FLAIR magnetic resonance.
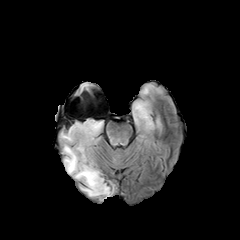
T1-weighted MR image.
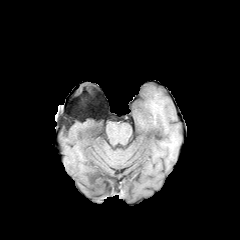
Post-contrast T1-weighted MRI.
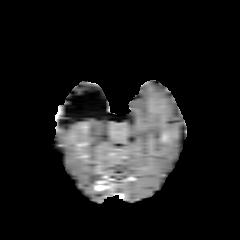
T2-weighted MR.
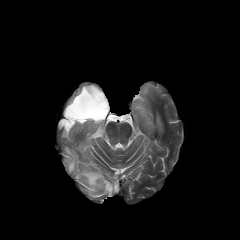
Edema: bounding box l=132, t=100, r=151, b=122; l=60, t=119, r=111, b=197.
Non-enhancing tumor core: bounding box l=100, t=175, r=113, b=189.
Enhancing tumor: bounding box l=94, t=181, r=109, b=190.